Abdomen, CT slice 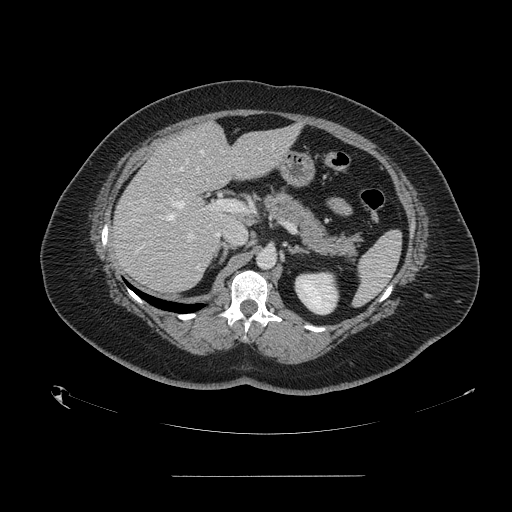
• spleen: {"x1": 353, "y1": 231, "x2": 401, "y2": 306}